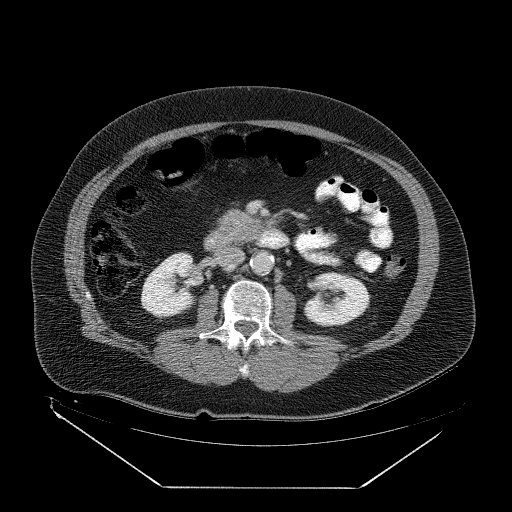

512x512 px | CT image
pancreatic_tumor:
  - box(214, 219, 240, 243)
pancreas:
  - box(212, 208, 263, 247)